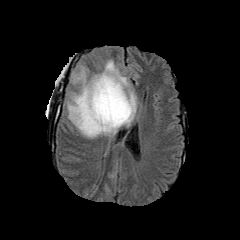
FLAIR MR.
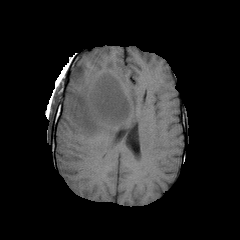
T1-weighted magnetic resonance of the same slice.
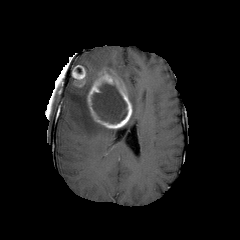
Post-contrast T1-weighted MR.
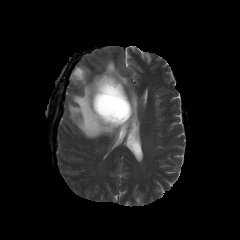
Same slice, T2-weighted magnetic resonance.
Image size 240x240. Head.
Edema = 66,66,117,138; 104,59,138,127.
Enhancing tumor = 87,68,132,128; 71,65,87,86.
Non-enhancing tumor core = 91,84,127,123.